Liver | Image size 512x512 | Computed tomography
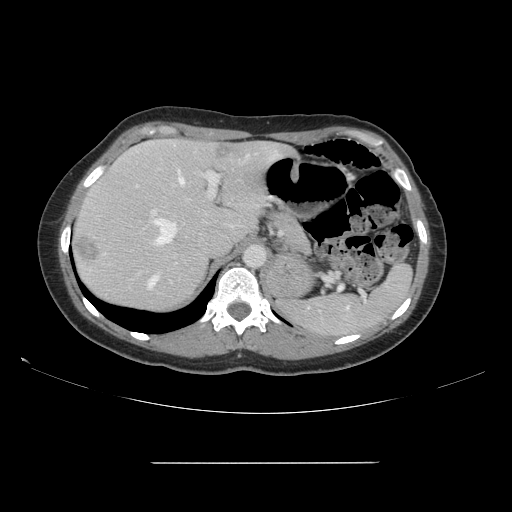

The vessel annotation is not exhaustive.
Hepatic vessel at <box>154,232,173,244</box>, <box>239,160,242,162</box>, <box>178,170,184,184</box>, <box>151,210,165,224</box>, <box>146,270,147,271</box>, <box>244,154,249,161</box>, <box>204,171,216,196</box>, <box>147,275,158,289</box>, <box>136,185,138,186</box>, <box>169,222,176,233</box>.
Liver tumor at <box>76,235,100,263</box>, <box>214,145,231,159</box>.